FLAIR magnetic resonance.
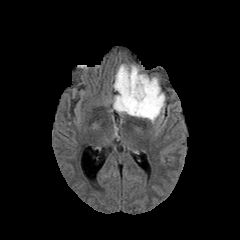
T1-weighted MR image.
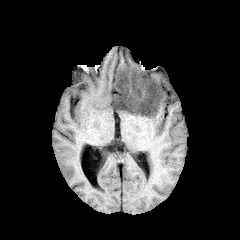
Post-contrast T1-weighted MR.
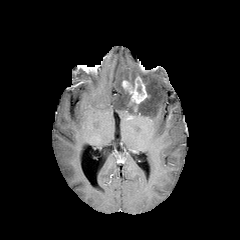
T2-weighted MR image.
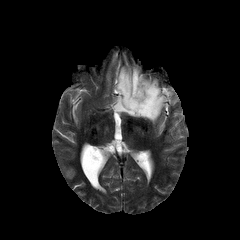
Brain, 240x240
The edema is located at rect(110, 64, 167, 124). The enhancing tumor is bounded by rect(122, 76, 147, 103). The non-enhancing tumor core is bounded by rect(116, 72, 155, 115).